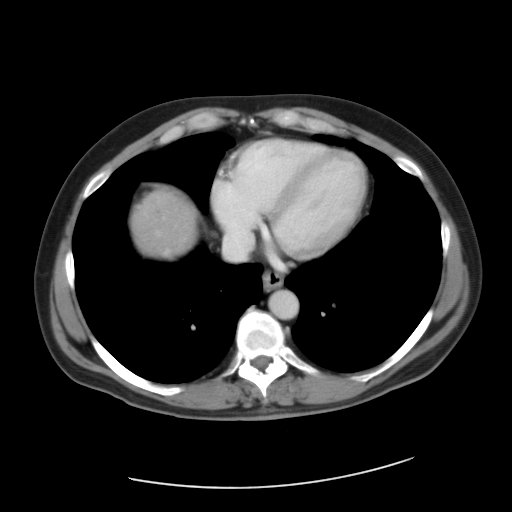

Computed tomography, Liver

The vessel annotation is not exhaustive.
- hepatic vessel: 223 242 251 259, 157 232 159 234